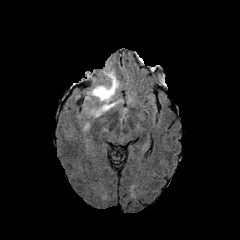
FLAIR magnetic resonance.
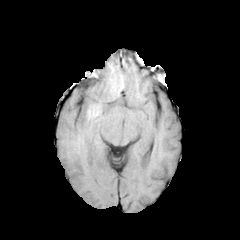
T1-weighted MR image.
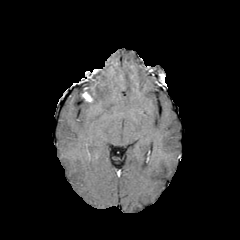
Same slice, post-contrast T1-weighted MR.
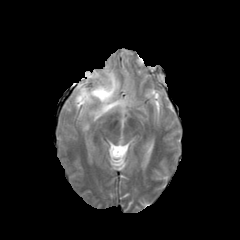
Same slice, T2-weighted MR.
Image size 240x240
Findings:
• enhancing tumor: [82, 89, 93, 102], [85, 71, 101, 82]
• edema: [88, 69, 122, 118]